Brain
FLAIR magnetic resonance.
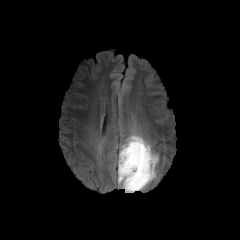
T1-weighted MR image.
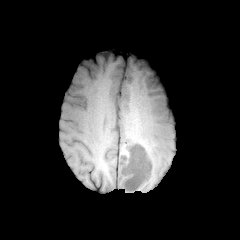
Post-contrast T1-weighted MR.
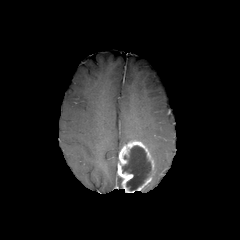
T2-weighted MRI.
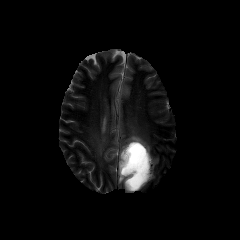
Annotated regions:
• edema: 118 127 159 180
• non-enhancing tumor core: 122 145 151 190
• enhancing tumor: 118 140 154 192